Computed tomography.

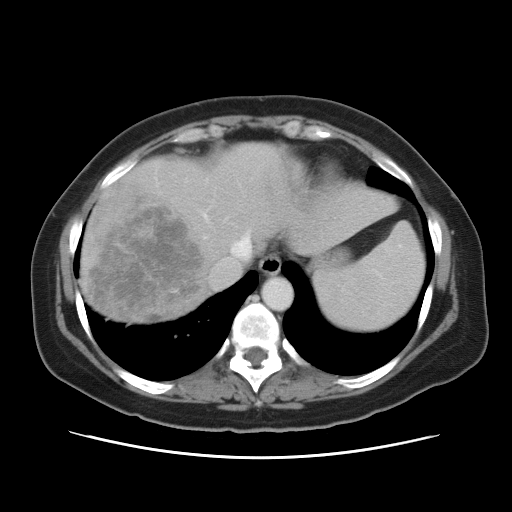

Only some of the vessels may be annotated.
4 hepatic vessel regions are bounded by [206,179,207,181], [208,236,251,289], [204,214,208,220], [201,236,210,240]. The liver tumor lies within [85,182,205,322].